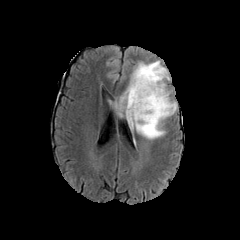
FLAIR magnetic resonance.
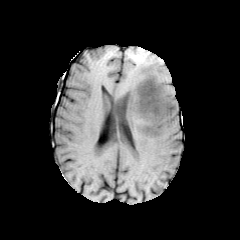
T1-weighted magnetic resonance of the same slice.
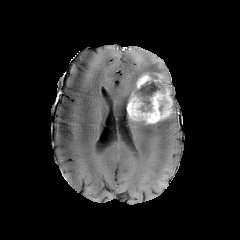
Post-contrast T1-weighted MR.
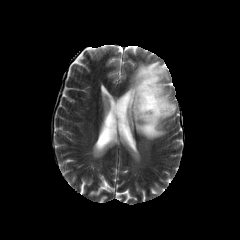
Same slice, T2-weighted MRI.
Brain
enhancing tumor: x1=136 y1=73 x2=151 y2=88, x1=127 y1=89 x2=173 y2=124 | edema: x1=109 y1=60 x2=177 y2=140 | non-enhancing tumor core: x1=137 y1=75 x2=159 y2=111